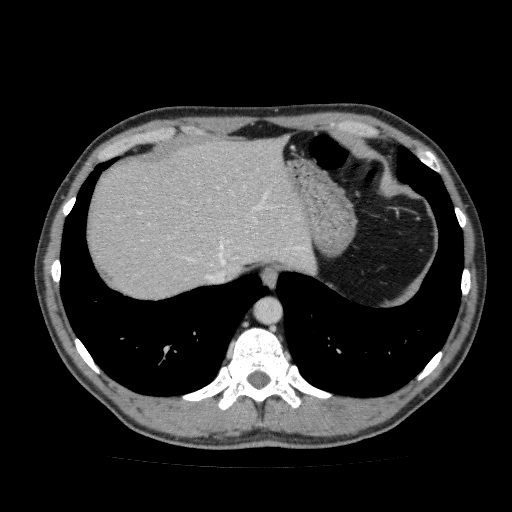 CT scan slice
The liver is bounded by [x1=87, y1=133, x2=317, y2=300].